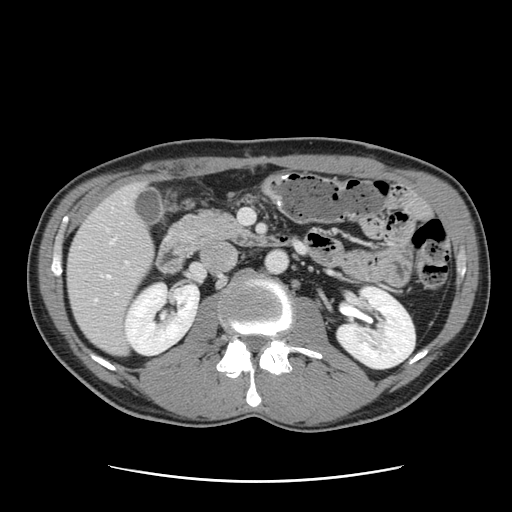 CT

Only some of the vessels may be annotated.
Annotated regions:
• hepatic vessel: bbox(94, 299, 96, 301); bbox(125, 262, 127, 263); bbox(109, 238, 115, 243); bbox(100, 275, 109, 278)